CT image. 512x512 px. Abdomen. Field of view 389 mm wide, 5.00 mm slice spacing.
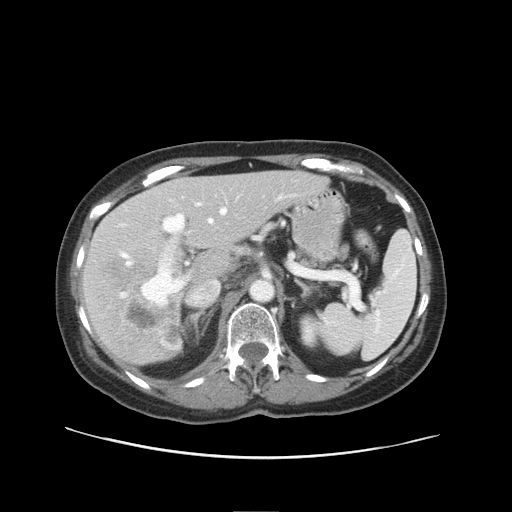
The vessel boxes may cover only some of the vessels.
Annotated regions:
• liver tumor: region(100, 257, 179, 355)
• hepatic vessel: region(289, 196, 293, 197); region(221, 209, 226, 214); region(121, 253, 129, 258); region(150, 211, 190, 296); region(196, 203, 200, 206); region(208, 219, 213, 223); region(186, 262, 188, 264); region(277, 196, 286, 200)